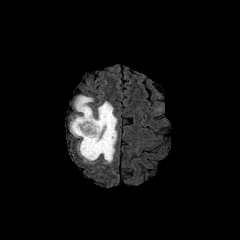
FLAIR MRI.
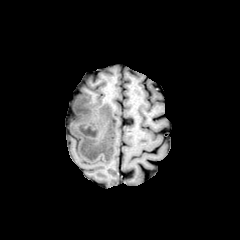
T1-weighted MRI.
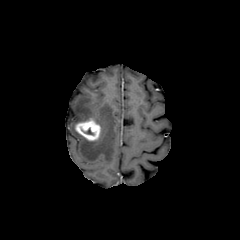
Same slice, post-contrast T1-weighted MR.
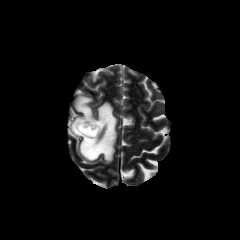
T2-weighted MR image.
{"edema": ["bbox=[68, 95, 117, 163]"], "enhancing_tumor": ["bbox=[74, 118, 101, 141]"]}